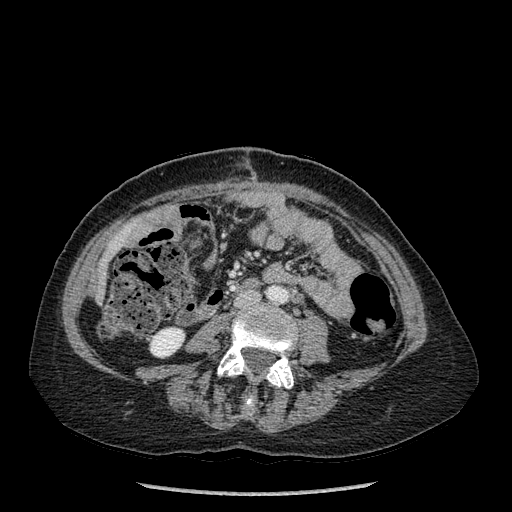 CT slice
Kidney — 151 328 184 357.
Liver — 106 233 124 251, 97 252 116 299.
Bone — 217 303 297 388, 244 394 254 414.